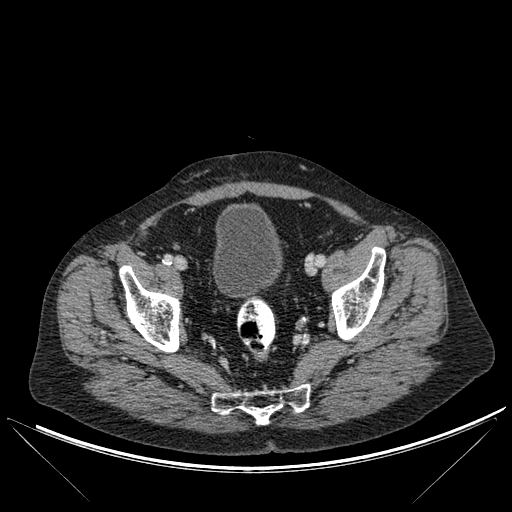

CT scan slice; 512x512 px; Pelvis
<segmentation>
  <urinary_bladder>bbox(213, 204, 282, 298)</urinary_bladder>
  <bone>bbox(119, 265, 179, 352); bbox(212, 384, 309, 424); bbox(332, 247, 385, 339)</bone>
</segmentation>